Slice index 98 | 240x240
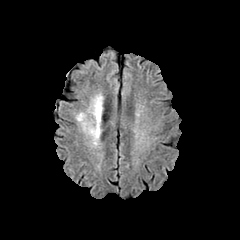
FLAIR MRI.
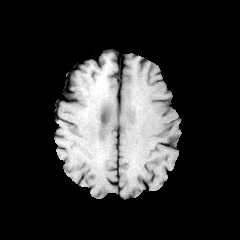
T1-weighted magnetic resonance.
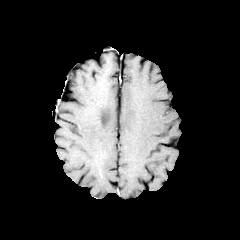
Post-contrast T1-weighted MRI.
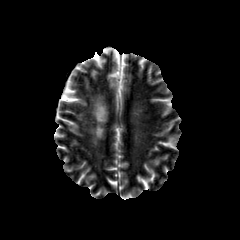
Same slice, T2-weighted MR.
<segmentation>
  <edema>region(74, 93, 103, 147)</edema>
</segmentation>